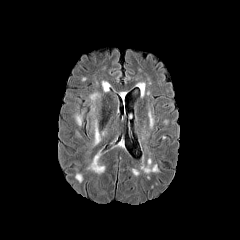
FLAIR magnetic resonance.
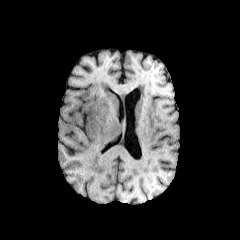
T1-weighted MR.
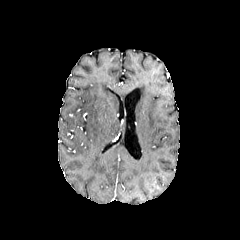
Post-contrast T1-weighted MRI.
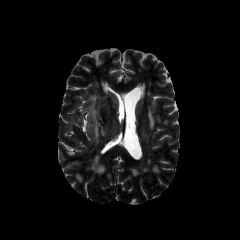
T2-weighted MR.
Head.
The edema appears at box=[95, 123, 99, 143].